Liver, Computed tomography, Field of view 388 mm wide, 5.00 mm slice spacing 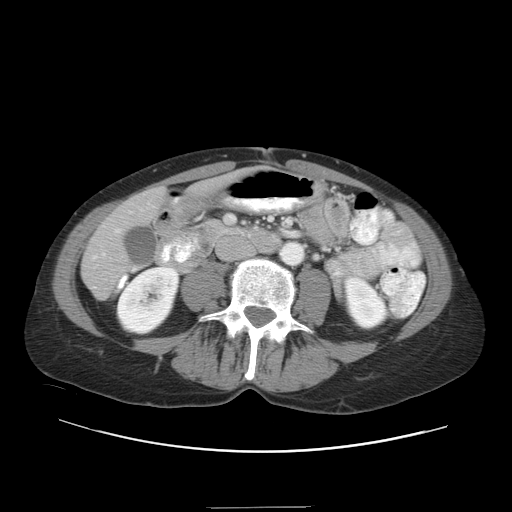 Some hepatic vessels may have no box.
hepatic_vessel:
  - 115:229:119:232
  - 102:253:104:255